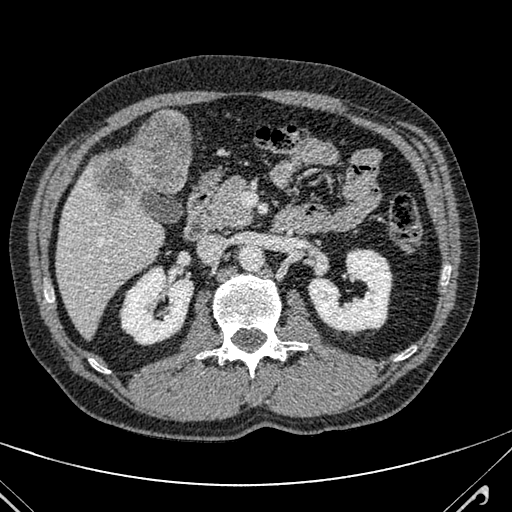 CT image
Liver at [57, 157, 163, 339].
Hepatic lesion at [74, 198, 81, 208], [91, 111, 190, 209].